CT slice, Abdomen 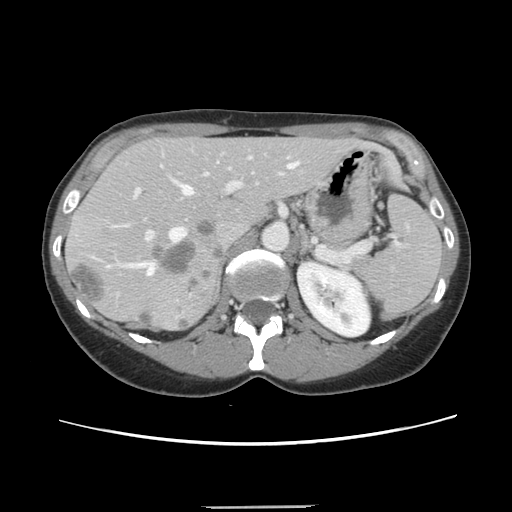 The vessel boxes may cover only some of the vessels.
<segmentation>
  <hepatic_vessel>left=169, top=227, right=185, bottom=241; left=106, top=265, right=109, bottom=267; left=145, top=231, right=151, bottom=239; left=287, top=162, right=297, bottom=168; left=133, top=189, right=139, bottom=197; left=122, top=224, right=127, bottom=226; left=177, top=183, right=192, bottom=194; left=248, top=156, right=250, bottom=158; left=279, top=172, right=282, bottom=174; left=125, top=262, right=154, bottom=275; left=204, top=172, right=207, bottom=174; left=91, top=256, right=94, bottom=258; left=226, top=181, right=240, bottom=190</hepatic_vessel>
  <liver_tumor>left=78, top=264, right=104, bottom=301; left=162, top=241, right=196, bottom=273</liver_tumor>
</segmentation>